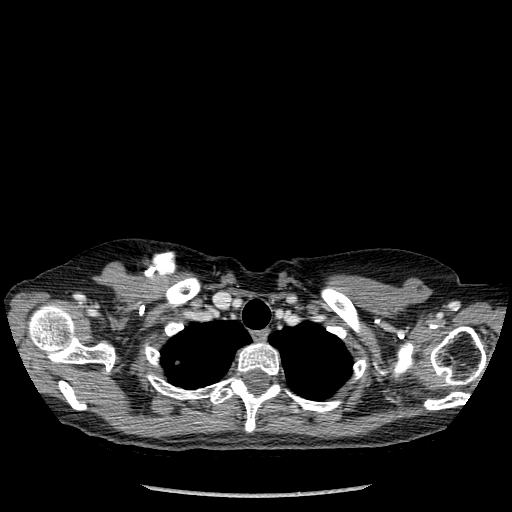
Thorax. CT slice.
{"lung": ["left=269, top=321, right=352, bottom=400", "left=161, top=299, right=270, bottom=389"], "bone": ["left=165, top=278, right=200, bottom=306", "left=165, top=322, right=183, bottom=335", "left=285, top=390, right=341, bottom=413", "left=326, top=325, right=346, bottom=338", "left=430, top=326, right=486, bottom=385", "left=238, top=342, right=278, bottom=375", "left=424, top=392, right=469, bottom=410", "left=146, top=374, right=282, bottom=432", "left=353, top=358, right=366, bottom=379", "left=321, top=287, right=364, bottom=335", "left=58, top=380, right=86, bottom=410", "left=144, top=345, right=159, bottom=366", "left=28, top=303, right=115, bottom=372", "left=373, top=343, right=413, bottom=378"]}